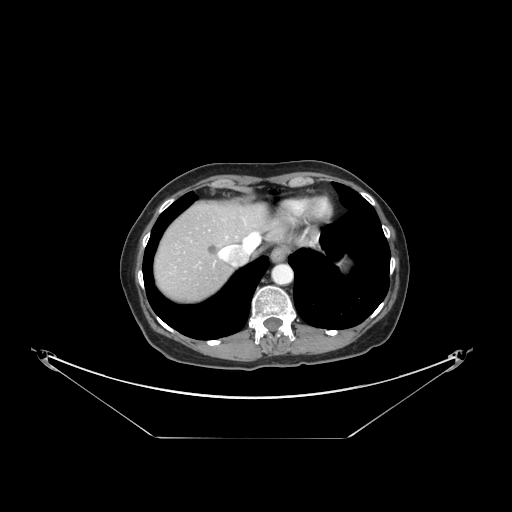
Liver. Computed tomography.

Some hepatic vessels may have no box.
liver_tumor:
  - {"x1": 207, "y1": 244, "x2": 217, "y2": 255}